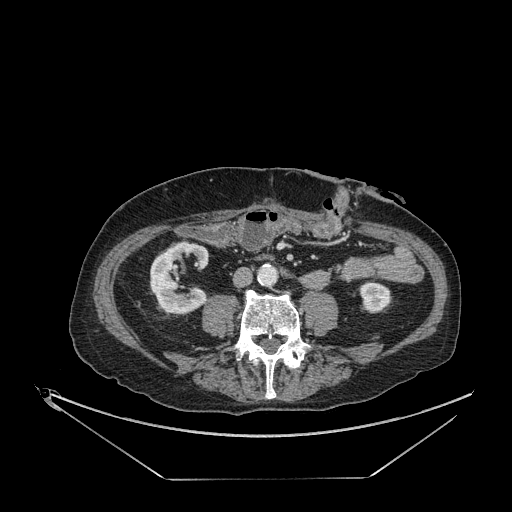
Abdomen. CT image. Kidney — rect(150, 242, 207, 313); rect(360, 282, 390, 312).